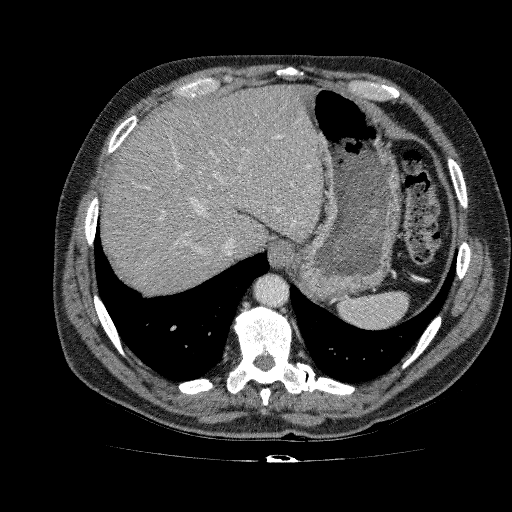 512x512 px; Computed tomography
Annotated regions:
• liver: [101,84,323,296]